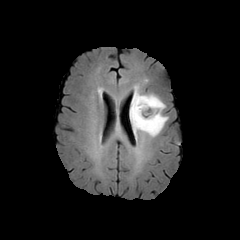
FLAIR MR image.
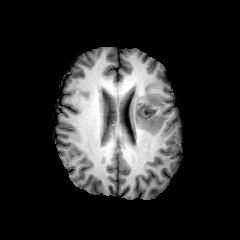
T1-weighted MR.
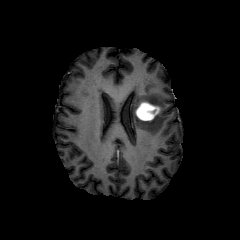
Post-contrast T1-weighted MR.
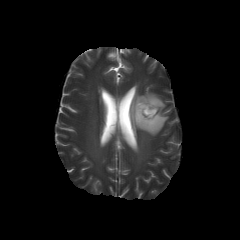
T2-weighted magnetic resonance of the same slice.
Brain. 240x240 px.
Annotated regions:
- edema: (130, 85, 168, 140)
- enhancing tumor: (135, 101, 160, 121)